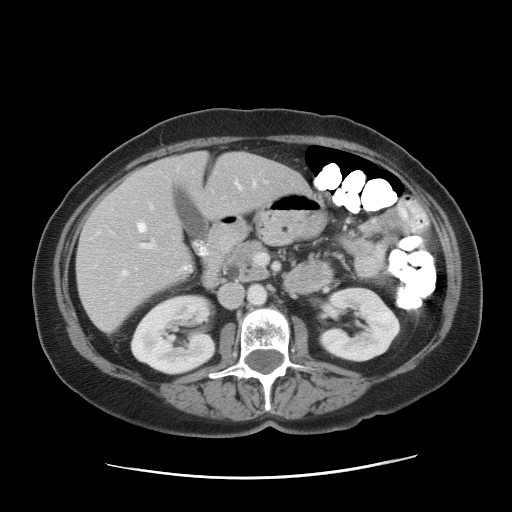 512x512 px. CT slice.

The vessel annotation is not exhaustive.
Hepatic vessel — 141 241 155 248, 138 223 145 232, 253 182 255 185, 150 205 152 208, 235 181 240 188, 123 272 127 274.